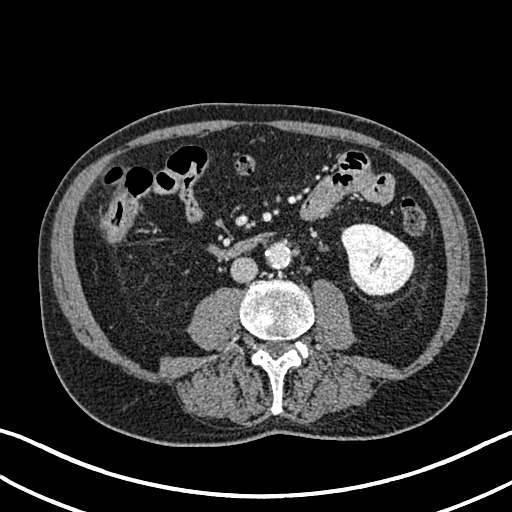
Abdomen | 512x512 px | Computed tomography

Annotated regions:
• kidney: left=342, top=224, right=413, bottom=294